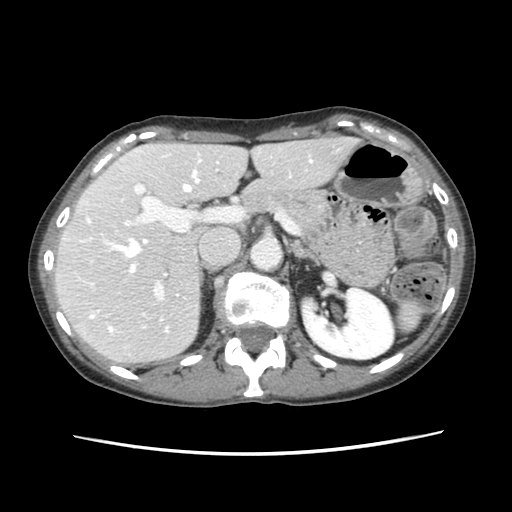
Computed tomography
The spleen is located at (x1=394, y1=302, x2=421, y2=333).